Slice 119 of 155
FLAIR MR.
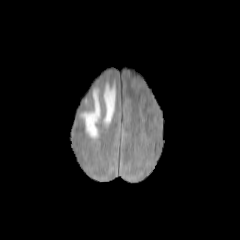
T1-weighted MR image.
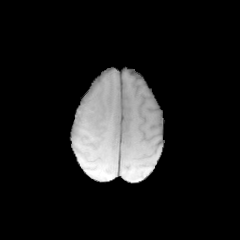
Post-contrast T1-weighted MR image.
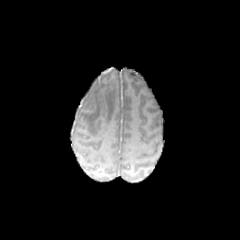
T2-weighted MR.
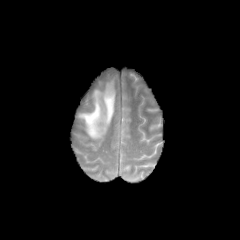
edema: [x1=79, y1=81, x2=115, y2=140]